CT scan slice | 512x512 px | Liver 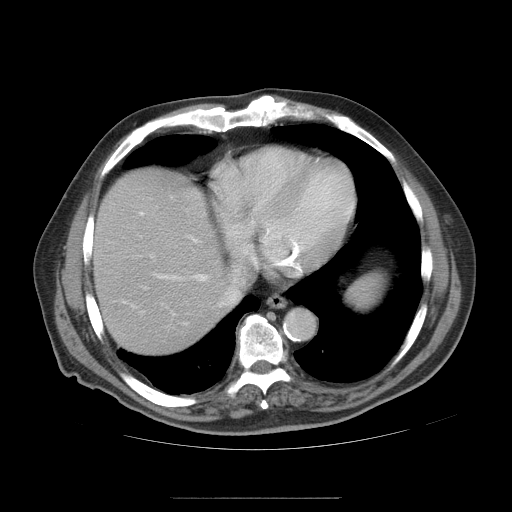
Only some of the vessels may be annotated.
Annotated regions:
* hepatic vessel: (183,323,187,323), (154,273,176,279), (194,274,207,280), (140,310,144,313), (218,287,232,306), (144,287,147,289), (140,212,143,214), (131,304,134,308), (150,254,154,260)